512x512, CT scan slice, Slice index 57, Abdomen

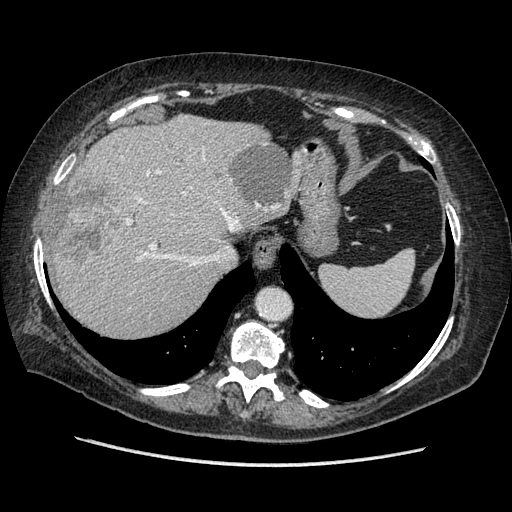

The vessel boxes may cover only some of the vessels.
Segmented structures:
* liver tumor: bbox(52, 181, 121, 262)
* hepatic vessel: bbox(163, 254, 217, 263); bbox(137, 257, 140, 259); bbox(157, 171, 159, 172); bbox(147, 172, 148, 174); bbox(221, 208, 237, 229); bbox(125, 219, 131, 223); bbox(137, 197, 142, 201); bbox(150, 243, 155, 254)